CT image 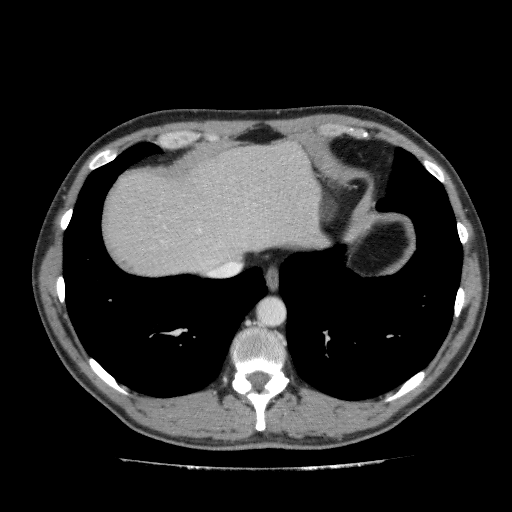
Liver = left=102, top=140, right=331, bottom=276.